Slice index 84; 512x512 px; Computed tomography
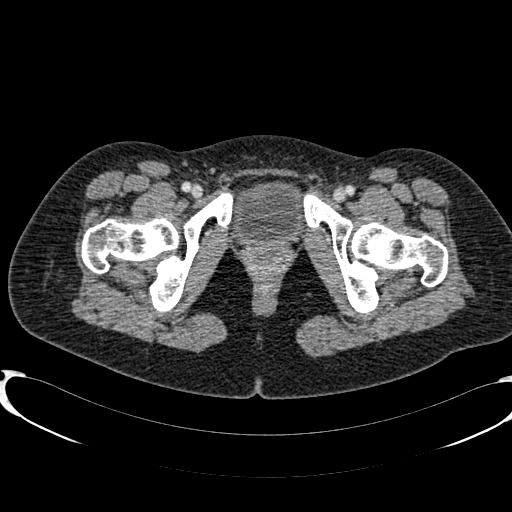
The urinary bladder is located at bbox(227, 180, 307, 246).